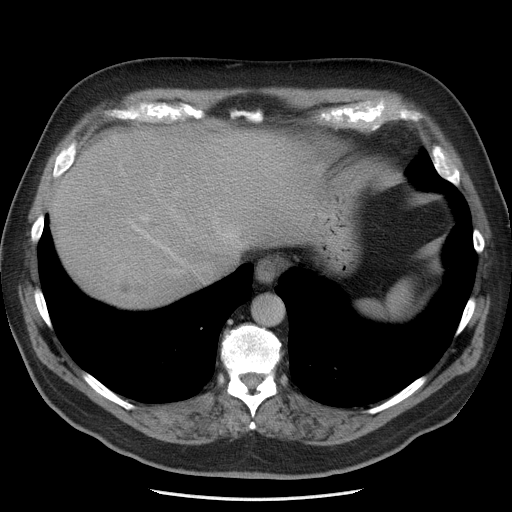
512x512. CT image. Liver.

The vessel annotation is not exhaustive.
Segmented structures:
• hepatic vessel: 187,227,193,231; 151,240,175,258; 176,215,184,224; 177,187,179,188; 202,235,205,236; 168,205,173,213; 214,226,240,247; 174,268,184,273; 129,220,135,229; 194,262,212,282; 141,215,148,220; 185,176,187,177; 141,230,150,239; 195,237,197,239
• liver tumor: 113,258,150,299